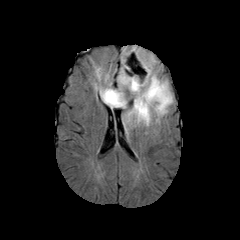
FLAIR MRI.
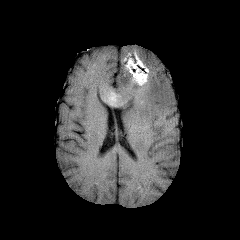
Same slice, T1-weighted MR image.
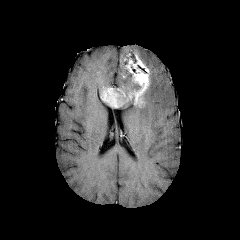
Same slice, post-contrast T1-weighted magnetic resonance.
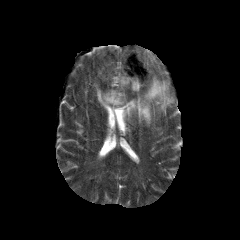
T2-weighted MR of the same slice.
Head
Edema at x1=98 y1=71 x2=111 y2=80, x1=113 y1=59 x2=135 y2=91, x1=93 y1=83 x2=103 y2=95, x1=122 y1=53 x2=173 y2=131, x1=122 y1=49 x2=140 y2=61.
Non-enhancing tumor core at x1=123 y1=57 x2=146 y2=78, x1=113 y1=82 x2=140 y2=108.
Enhancing tumor at x1=101 y1=88 x2=125 y2=107, x1=131 y1=66 x2=149 y2=105.